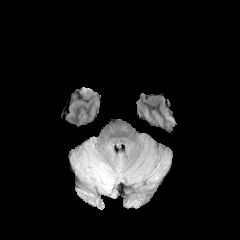
FLAIR MR.
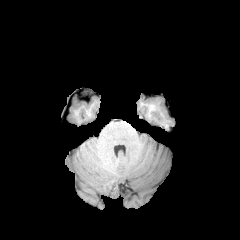
T1-weighted MR of the same slice.
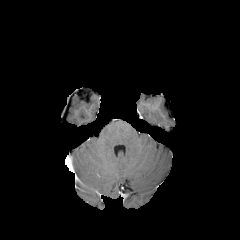
Same slice, post-contrast T1-weighted MR.
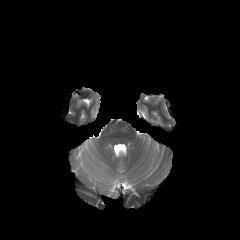
T2-weighted MRI.
Findings:
• edema: bbox=[88, 148, 115, 189]